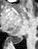

Hippocampus | MRI | Image size 38x49
Posterior hippocampus at (x1=11, y1=37, x2=22, y2=42).